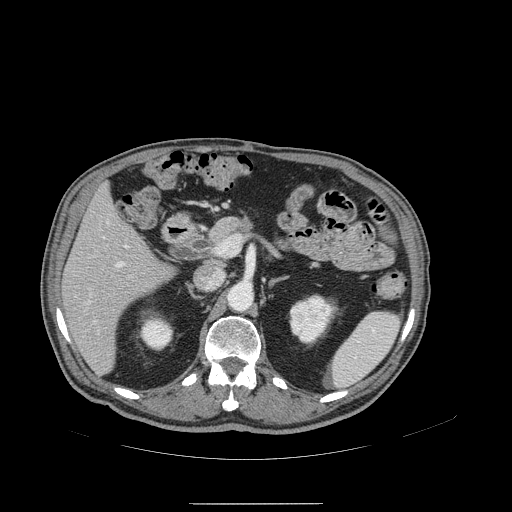

CT
The pancreas appears at box=[205, 211, 258, 246]. The pancreatic tumor lies within box=[213, 216, 242, 236].